Image width 391 mm. 512x512 px. CT image. 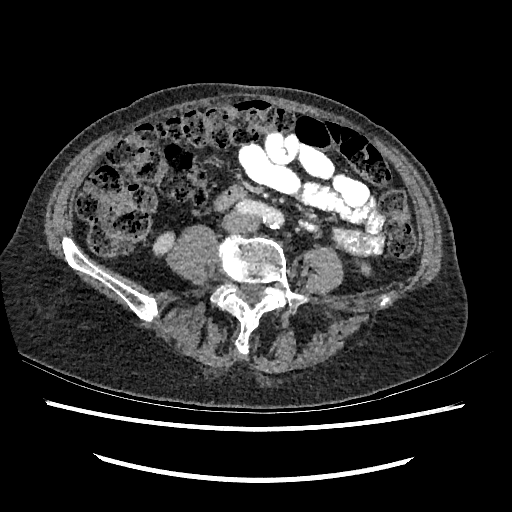 <segmentation>
  <kidney>x1=155 y1=234 x2=172 y2=253</kidney>
</segmentation>